Abdomen. CT slice. 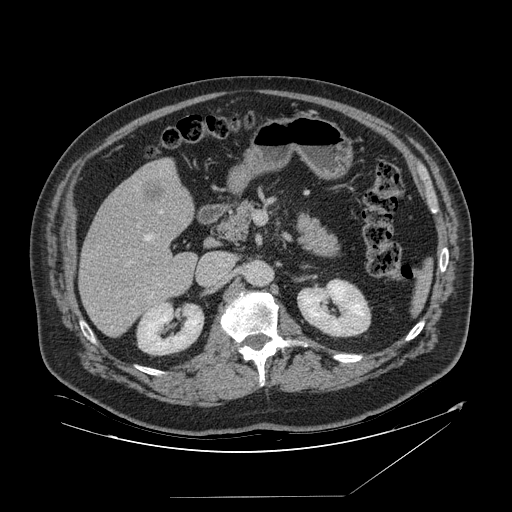
spleen: x1=412, y1=264, x2=432, y2=315